CT image. Slice 451/846. 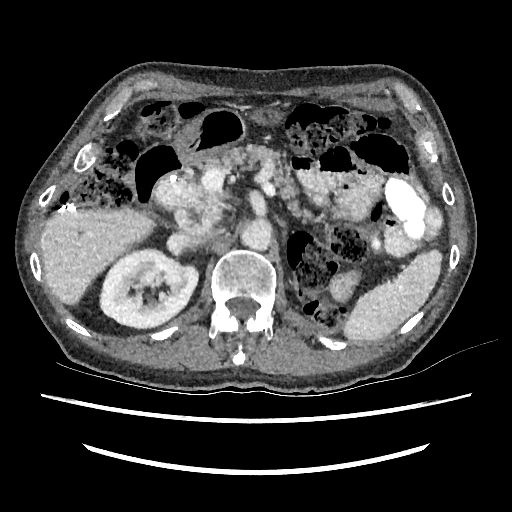
Liver: rect(41, 209, 152, 305).
Kidney: rect(101, 250, 197, 327).